Abdomen. CT slice. Slice 28/82.

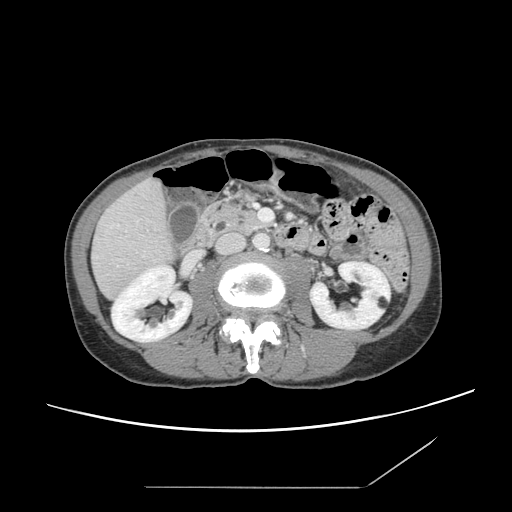
The pancreas is located at box(207, 189, 270, 237).